FLAIR MRI.
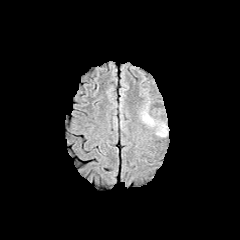
T1-weighted magnetic resonance.
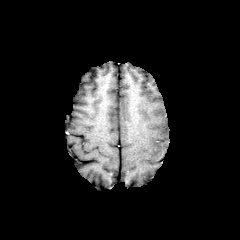
Post-contrast T1-weighted MRI.
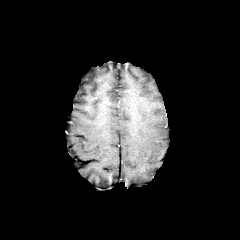
T2-weighted MR image.
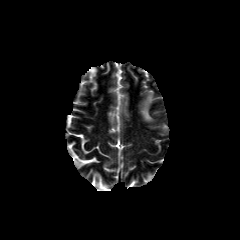
Head.
Edema — <box>140,91,167,136</box>.